CT scan slice | Abdomen

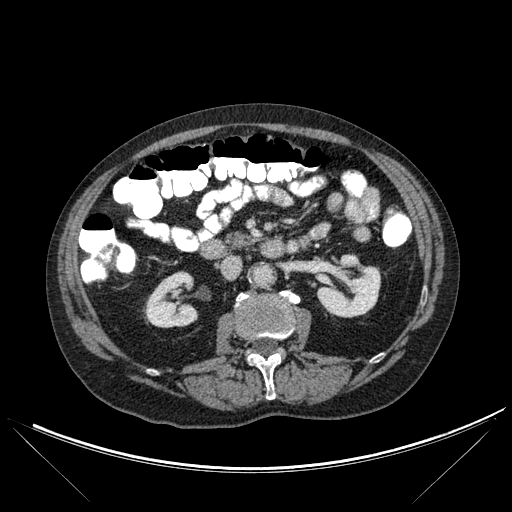 Bone: bounding box bbox(236, 291, 299, 338); bbox(247, 352, 282, 399).
Kidney: bounding box bbox(340, 255, 359, 266); bbox(146, 272, 196, 327); bbox(317, 267, 380, 316).